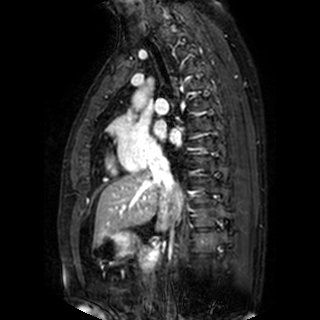
Cardiac, MRI slice, Image size 320x320
Left atrium — [x1=153, y1=120, x2=166, y2=138], [x1=169, y1=131, x2=179, y2=143].